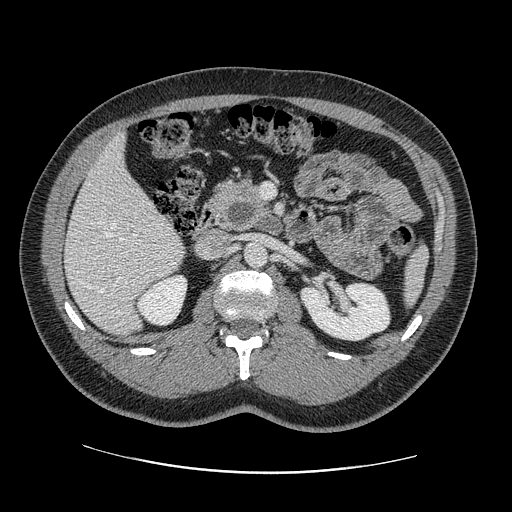 CT image; Abdomen
{"pancreas": ["left=205, top=174, right=270, bottom=231"]}